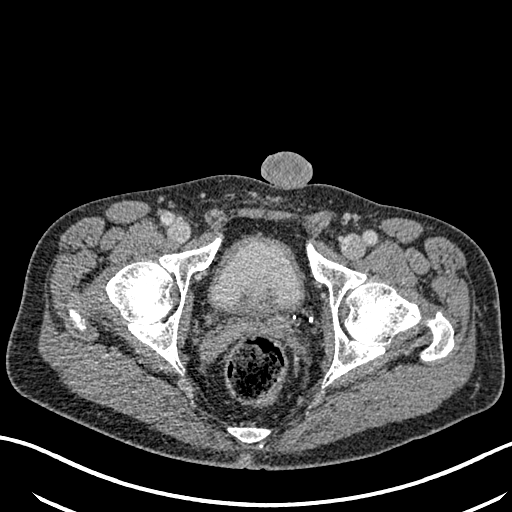 Pelvis; CT image

The urinary bladder is bounded by bbox(211, 238, 301, 311).